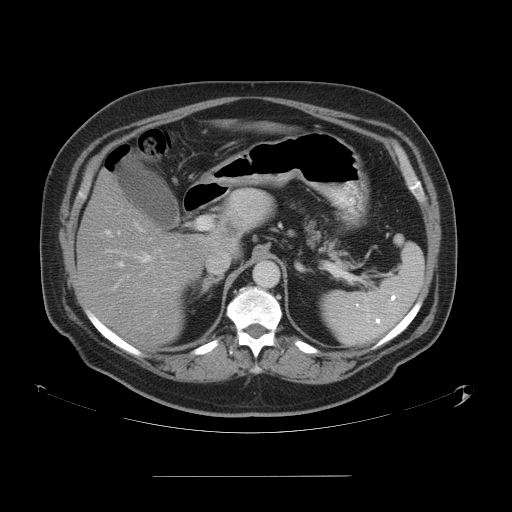 Image size 512x512, CT
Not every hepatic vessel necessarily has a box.
liver_tumor:
  - <box>220,221,240,250</box>
hepatic_vessel:
  - <box>148,268,150,269</box>
  - <box>106,230,111,236</box>
  - <box>118,231,119,233</box>
  - <box>135,254,151,262</box>
  - <box>114,279,121,287</box>
  - <box>119,262,123,266</box>
  - <box>154,312,155,314</box>